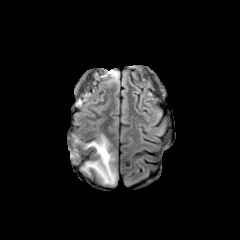
FLAIR magnetic resonance.
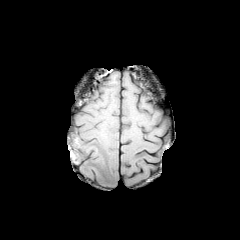
T1-weighted MR.
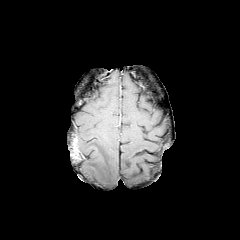
Post-contrast T1-weighted MR image.
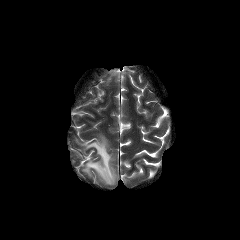
T2-weighted MR image.
Head
* edema: [82,135,116,184]